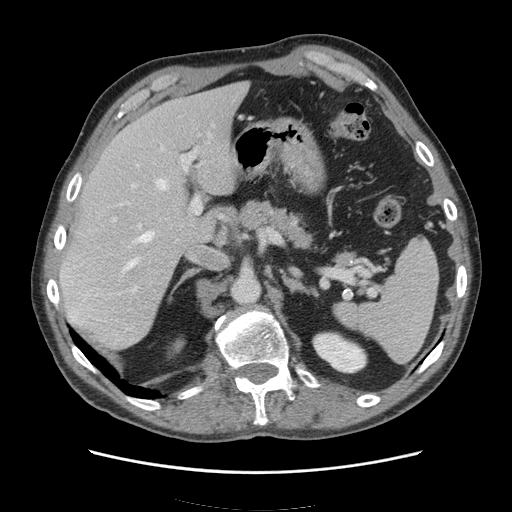 CT scan slice. spleen: 332:237:438:363